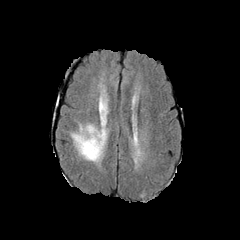
FLAIR MR.
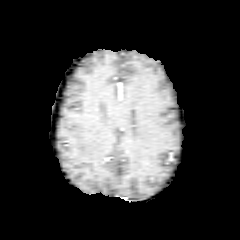
T1-weighted magnetic resonance.
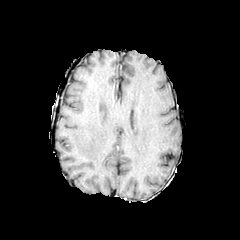
Same slice, post-contrast T1-weighted magnetic resonance.
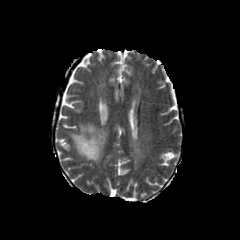
T2-weighted magnetic resonance.
Brain
• edema: (71,123,106,161)